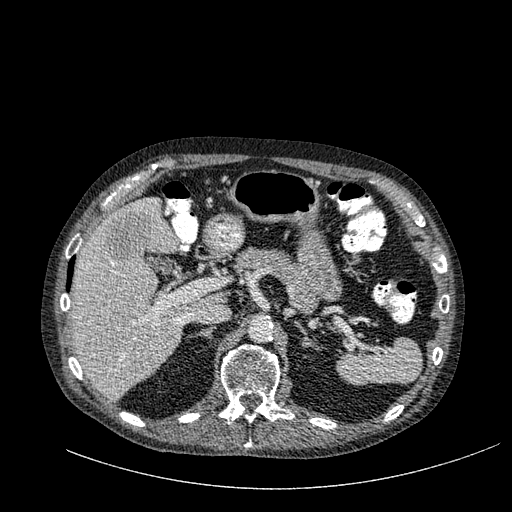
CT slice. The liver is at bbox(71, 198, 228, 399). The focal liver lesion appears at bbox(104, 210, 153, 263).